240x240 px.
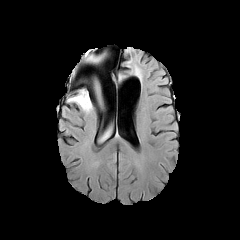
FLAIR MR image.
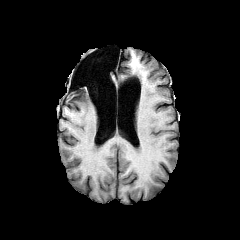
Same slice, T1-weighted MR image.
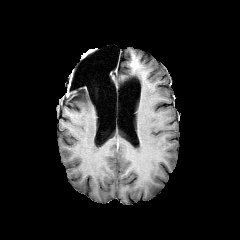
Post-contrast T1-weighted MR image.
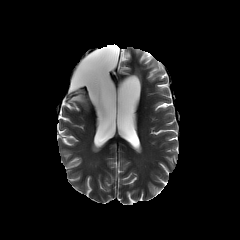
T2-weighted MRI of the same slice.
Annotated regions:
- non-enhancing tumor core: box(84, 54, 93, 61)
- edema: box(90, 56, 101, 62); box(68, 89, 92, 113)